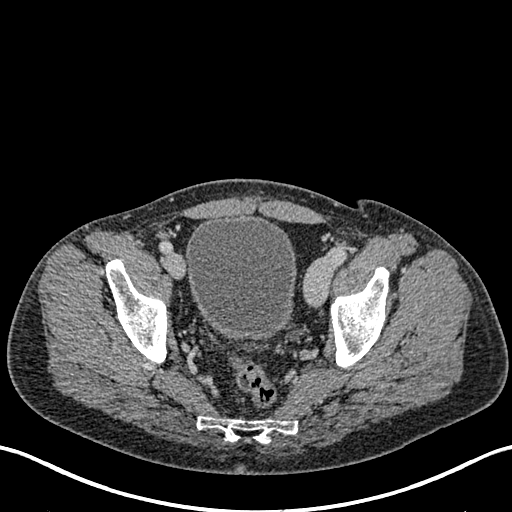
Lower abdomen. Computed tomography.

Urinary bladder: bounding box [185, 215, 296, 339].